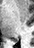

MR image

Posterior hippocampus — (x1=12, y1=40, x2=18, y2=41).